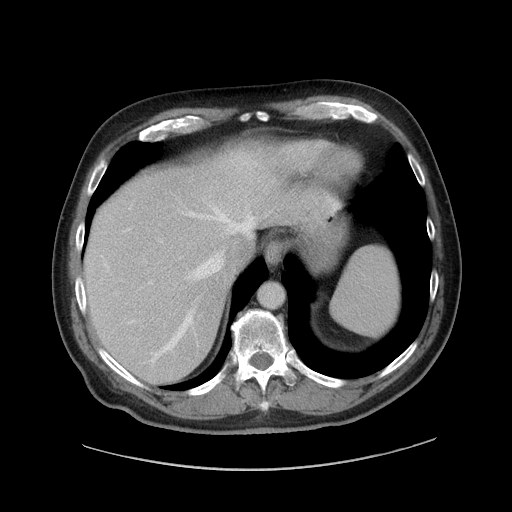 CT slice.

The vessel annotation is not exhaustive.
liver tumor: rect(247, 147, 282, 161) | hepatic vessel: rect(130, 321, 132, 322); rect(193, 254, 222, 278); rect(150, 281, 151, 283); rect(150, 310, 194, 365); rect(250, 236, 251, 237); rect(185, 207, 254, 270); rect(127, 228, 130, 230)